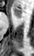
Hippocampus; Magnetic resonance

Segmented structures:
- anterior hippocampus: 13 6 22 17